Head | Slice index 645 | CT slice
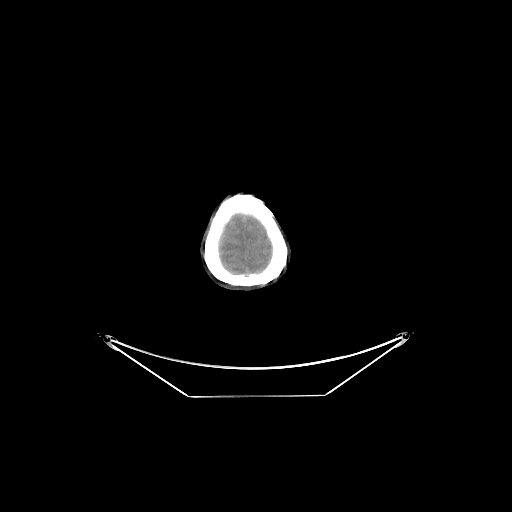 Brain: bounding box (left=220, top=215, right=271, bottom=273).